Slice 91 of 155 | Brain
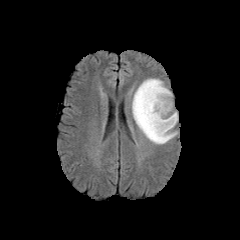
FLAIR MRI.
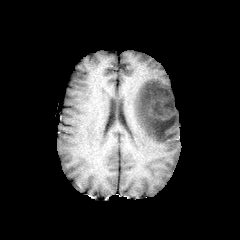
T1-weighted MRI.
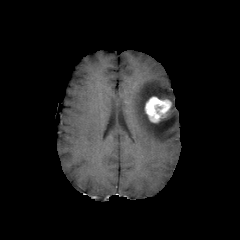
Post-contrast T1-weighted magnetic resonance.
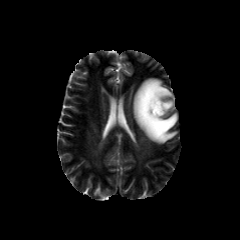
T2-weighted magnetic resonance.
The enhancing tumor lies within 144 96 173 123. The edema is located at 132 78 178 144.